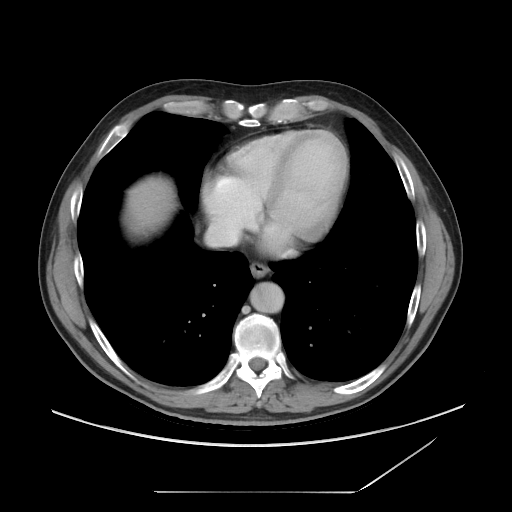

512x512 | Abdomen | CT image

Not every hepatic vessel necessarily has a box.
The hepatic vessel appears at bbox=[208, 212, 227, 236].